CT scan slice
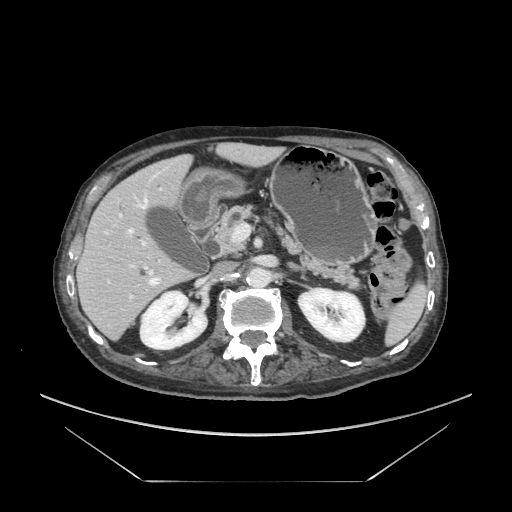 • pancreas: l=217, t=206, r=251, b=253; l=276, t=228, r=359, b=289